Magnetic resonance, Medial temporal lobe

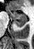
Anterior hippocampus — [x1=7, y1=10, x2=26, y2=20].
Posterior hippocampus — [x1=14, y1=21, x2=26, y2=27].